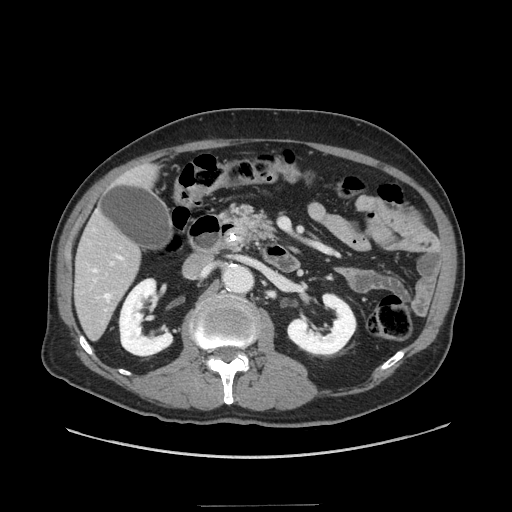

CT scan slice, Abdomen

Segmented structures:
* pancreas: (x1=235, y1=207, x2=272, y2=237)
* pancreatic tumor: (x1=236, y1=220, x2=255, y2=234)